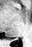 MR | Hippocampus
The posterior hippocampus appears at box=[9, 39, 12, 39].